Slice 91/466. 512x512. Computed tomography.
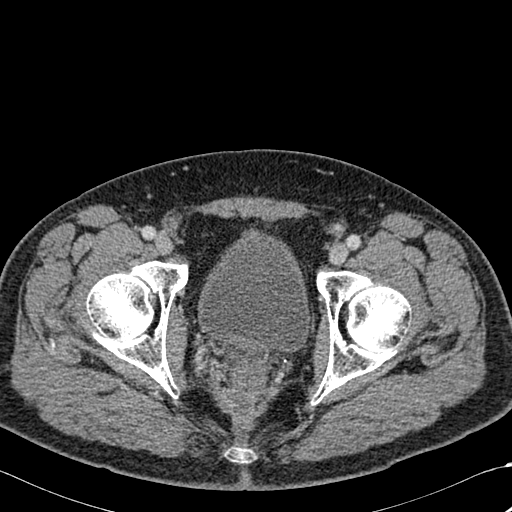 bone:
  - [x1=86, y1=261, x2=187, y2=394]
  - [x1=317, y1=271, x2=410, y2=399]
  - [x1=235, y1=448, x2=247, y2=462]